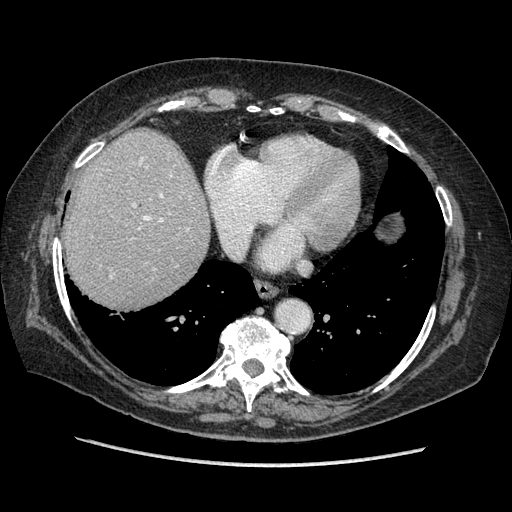
512x512 px. Liver. CT image.
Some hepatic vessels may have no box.
Hepatic vessel: bounding box x1=144 y1=216 x2=149 y2=219, x1=158 y1=218 x2=161 y2=220, x1=133 y1=203 x2=135 y2=205.